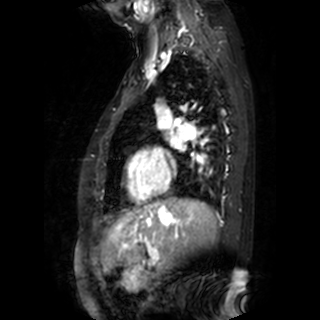 MR

Left atrium: (x1=170, y1=139, x2=181, y2=148).